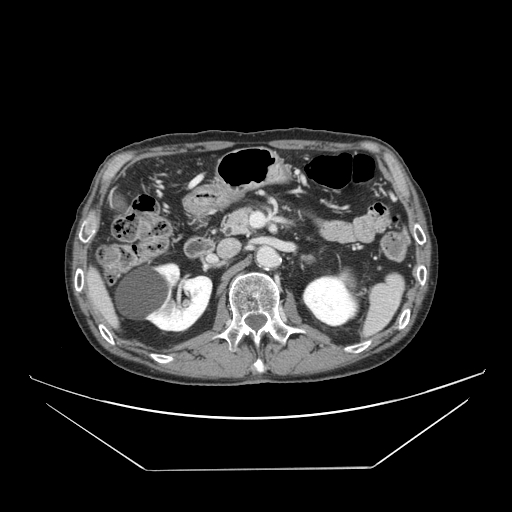 CT image.

<segmentation>
  <pancreas>[218, 205, 255, 238]</pancreas>
</segmentation>